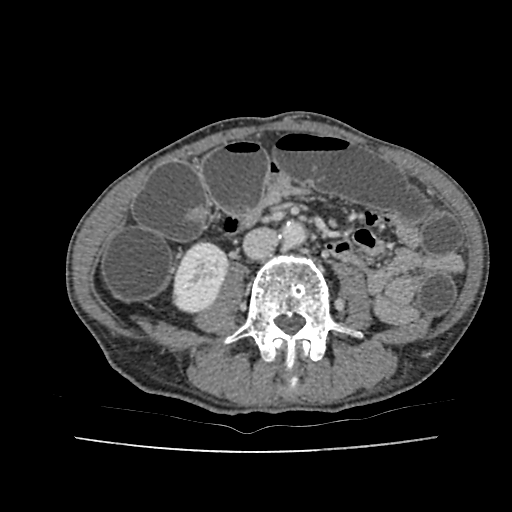
CT | Abdomen | 512x512 px
• kidney: bbox(175, 244, 226, 311)